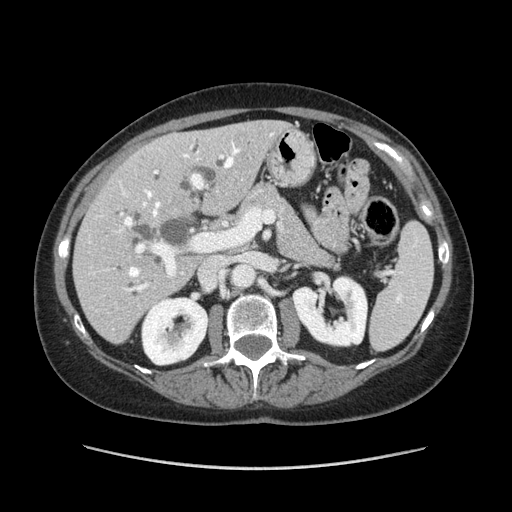 CT scan slice
Findings:
* pancreas: 236,180,343,273